512x512. CT.

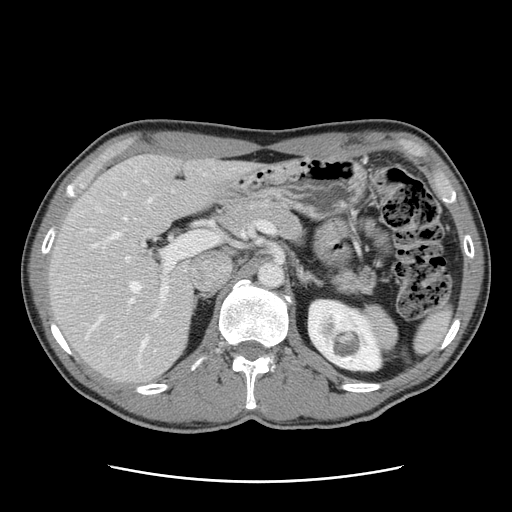
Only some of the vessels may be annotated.
[15/18] hepatic vessel: box(98, 209, 100, 210); box(89, 228, 93, 230); box(92, 243, 98, 246); box(148, 198, 151, 201); box(85, 316, 102, 339); box(123, 192, 125, 195); box(172, 189, 173, 191); box(124, 217, 126, 219); box(129, 281, 139, 291); box(152, 311, 158, 317); box(139, 334, 148, 355); box(161, 281, 167, 299); box(108, 231, 119, 238); box(128, 299, 133, 303); box(125, 257, 129, 260)